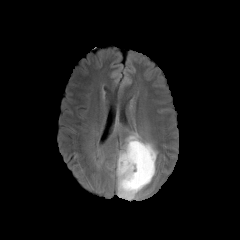
FLAIR MR image.
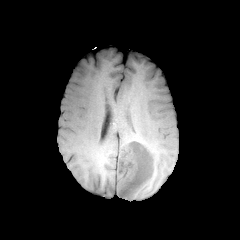
Same slice, T1-weighted MRI.
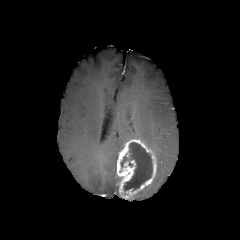
Post-contrast T1-weighted magnetic resonance.
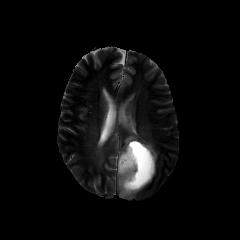
T2-weighted MR image of the same slice.
Head, 240x240
enhancing_tumor:
  - (left=116, top=139, right=156, bottom=198)
non-enhancing_tumor_core:
  - (left=121, top=142, right=152, bottom=190)
edema:
  - (left=120, top=127, right=158, bottom=164)